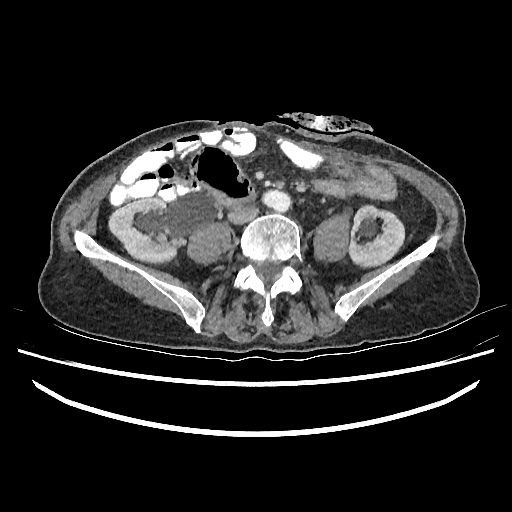 Computed tomography. 512x512 px. Abdomen.

Annotated regions:
* kidney: box(109, 198, 175, 261); box(349, 206, 404, 265)